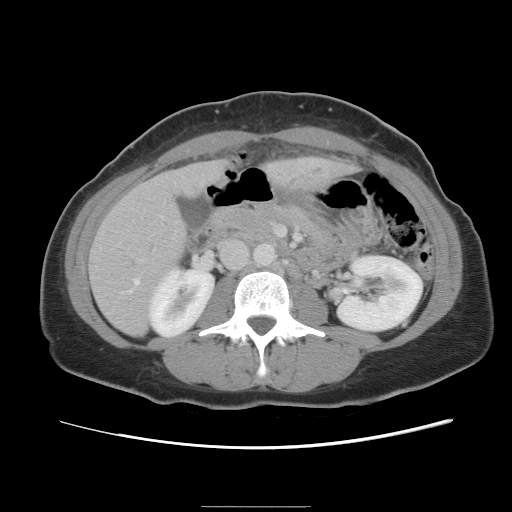 Image size 512x512, CT slice
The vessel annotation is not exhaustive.
• liver tumor: x1=283 y1=165 x2=325 y2=189
• hepatic vessel: x1=123 y1=290 x2=130 y2=292, x1=134 y1=278 x2=138 y2=283